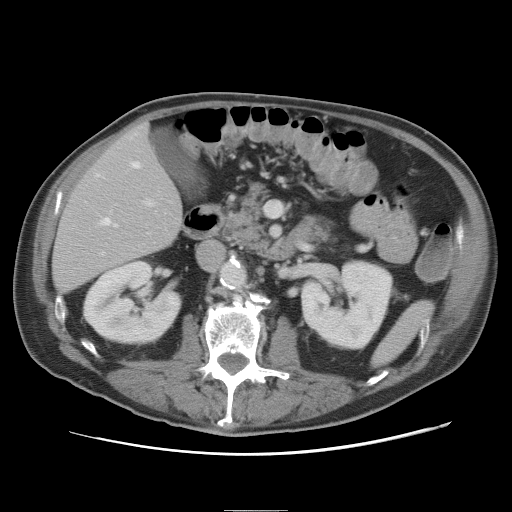 CT slice; Liver
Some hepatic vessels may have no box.
5 hepatic vessel regions are located at [x1=144, y1=124, x2=147, y2=128], [x1=102, y1=219, x2=117, y2=226], [x1=132, y1=162, x2=140, y2=168], [x1=145, y1=200, x2=152, y2=205], [x1=97, y1=174, x2=101, y2=176].